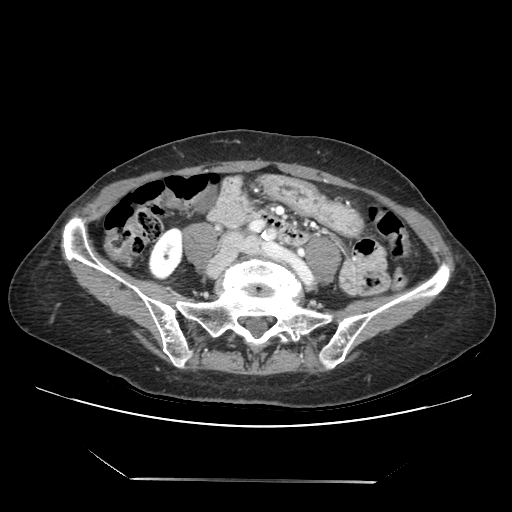
CT scan slice | Abdomen
Pancreas: bounding box (x1=208, y1=175, x2=264, y2=228).